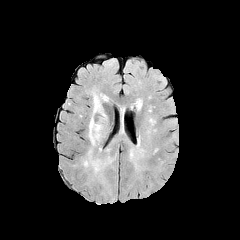
FLAIR MR.
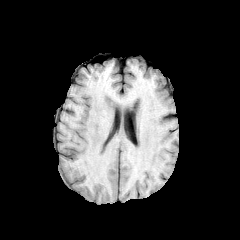
T1-weighted MRI of the same slice.
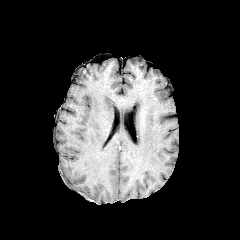
Post-contrast T1-weighted MRI.
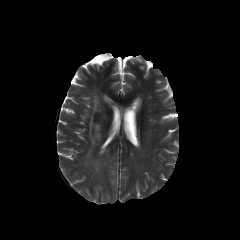
Same slice, T2-weighted MR.
Edema — <bbox>94, 161, 101, 171</bbox>, <bbox>83, 89, 109, 165</bbox>.